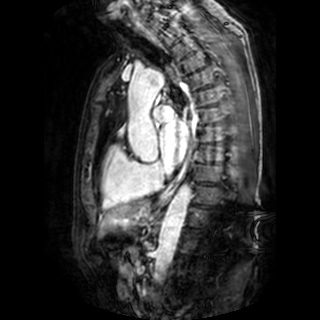 Heart; MRI
Annotated regions:
* left atrium: <box>160,119,189,164</box>